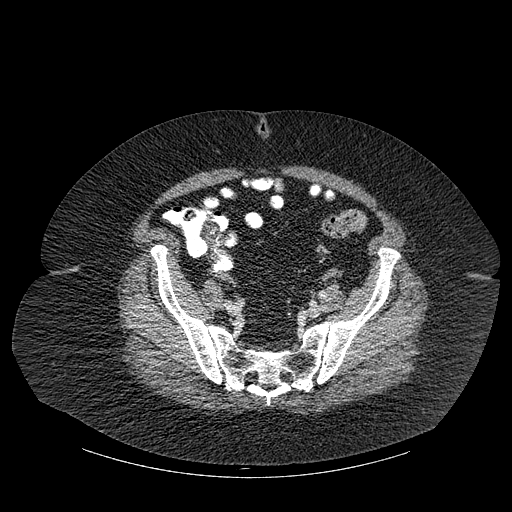
CT
Bone = (left=150, top=245, right=399, bottom=404), (left=223, top=189, right=232, bottom=196).